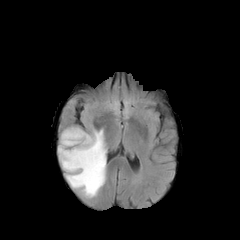
FLAIR MR.
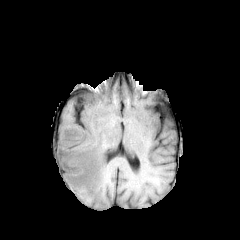
T1-weighted MR image.
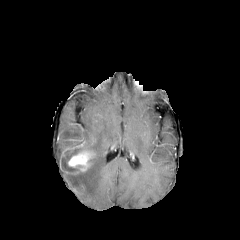
Post-contrast T1-weighted MR.
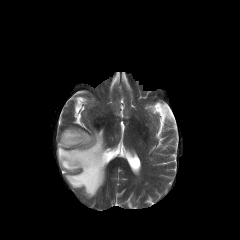
T2-weighted MR.
Brain.
edema: region(57, 128, 106, 197) | enhancing tumor: region(60, 139, 84, 164); region(67, 149, 95, 172)